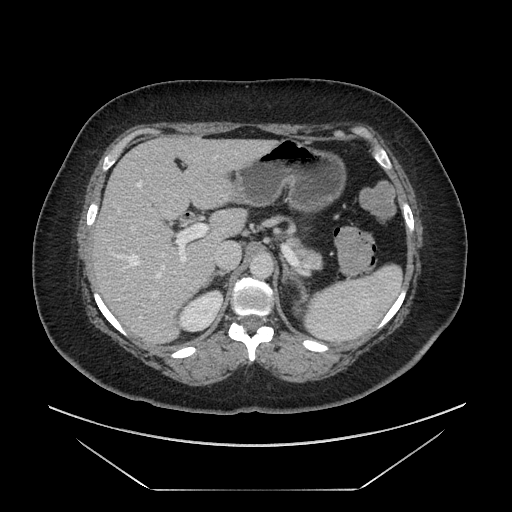

Image size 512x512. CT. The pancreas is bounded by x1=290 y1=239 x2=321 y2=267.